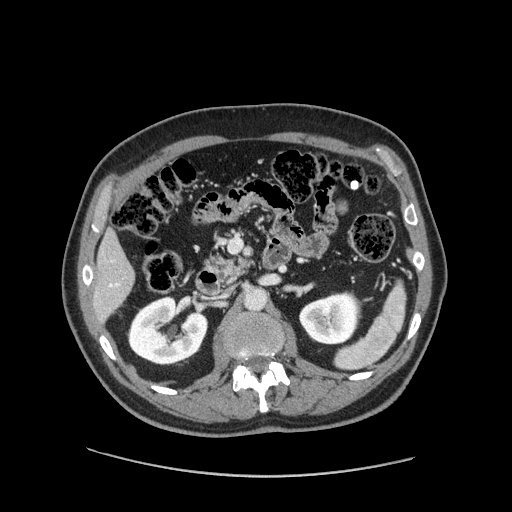

CT image | Abdomen

{
  "pancreas": [
    {"x1": 208, "y1": 255, "x2": 253, "y2": 282}
  ]
}